512x512, CT 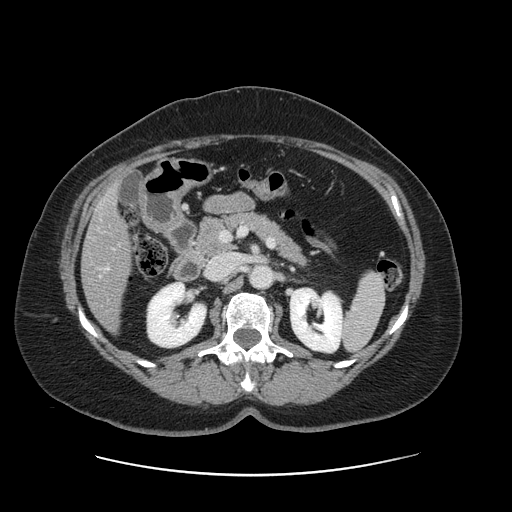 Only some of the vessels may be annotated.
hepatic_vessel:
  - bbox=[100, 275, 101, 276]
  - bbox=[104, 268, 109, 269]
  - bbox=[98, 268, 100, 269]